FLAIR MRI.
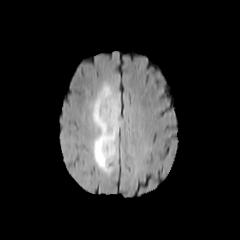
T1-weighted MRI.
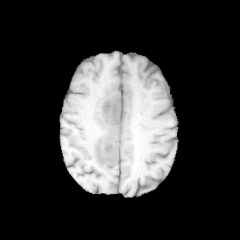
Post-contrast T1-weighted magnetic resonance.
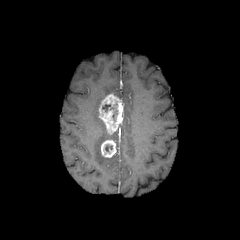
T2-weighted MRI.
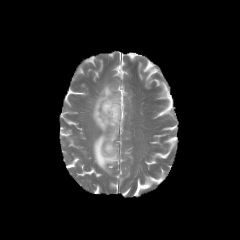
Brain
Non-enhancing tumor core at 101:103:116:112.
Edema at 92:83:119:175.
Enhancing tumor at 101:140:116:158, 98:94:123:134.